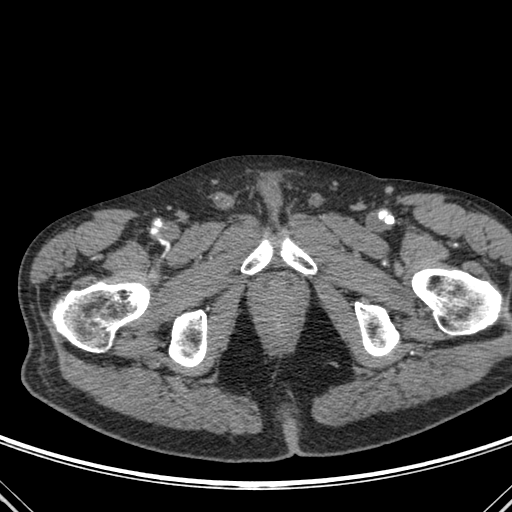
CT slice.

Bone — 52, 282, 151, 352; 411, 268, 505, 334; 241, 239, 275, 274; 169, 310, 207, 367; 355, 302, 399, 356; 280, 237, 317, 274.